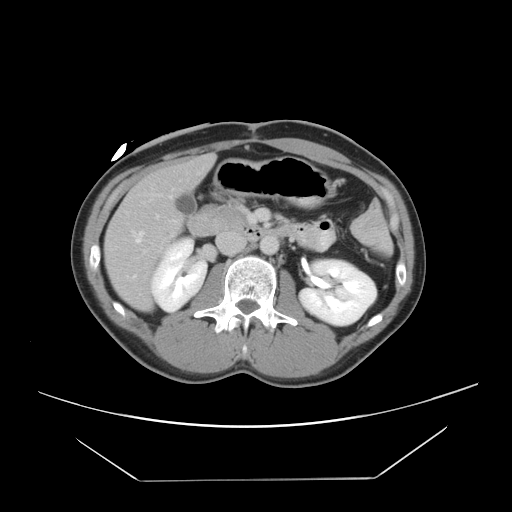

CT slice; Image size 512x512
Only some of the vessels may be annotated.
10 hepatic vessel regions are located at [142,202,145,204], [169,195,171,198], [160,248,166,252], [133,275,135,278], [151,280,155,298], [197,172,199,174], [142,249,146,254], [156,215,158,218], [131,230,143,242], [172,188,173,190].